Field of view 240x240 mm.
FLAIR MR image.
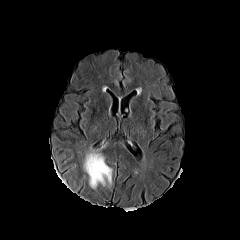
T1-weighted MR image.
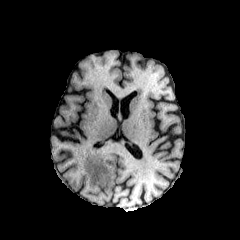
Post-contrast T1-weighted MRI.
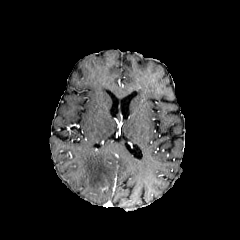
T2-weighted MR image.
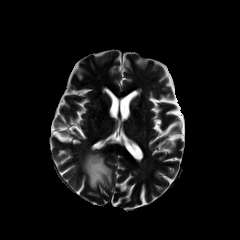
The edema is located at 82,147,111,189.